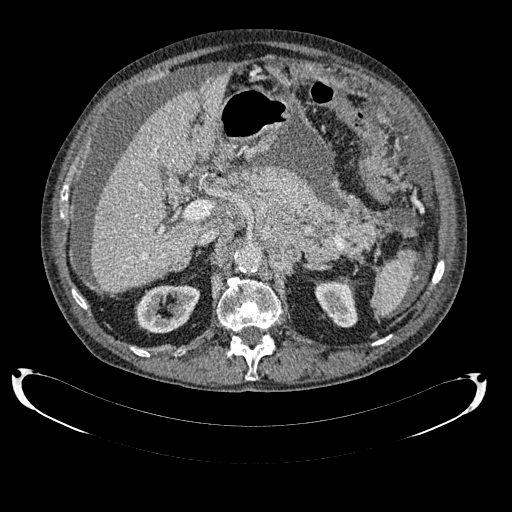 Abdomen. CT slice.

{
  "liver": [
    "<bbox>92, 73, 229, 293</bbox>"
  ],
  "kidney": [
    "<bbox>315, 282, 357, 326</bbox>",
    "<bbox>137, 286, 199, 332</bbox>"
  ],
  "hepatic_lesion": [
    "<bbox>104, 213, 112, 221</bbox>"
  ]
}